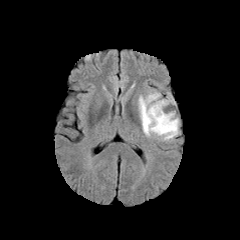
FLAIR MR.
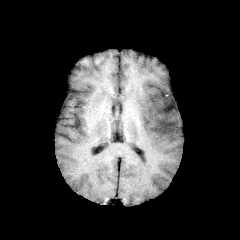
T1-weighted MR image.
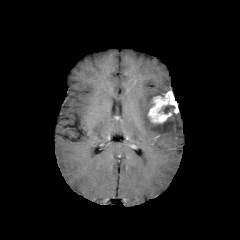
Post-contrast T1-weighted MR of the same slice.
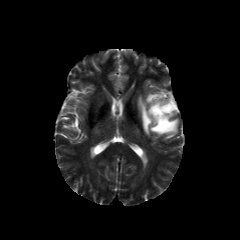
Same slice, T2-weighted MR image.
Head
The non-enhancing tumor core appears at l=163, t=105, r=174, b=113. The enhancing tumor is bounded by l=147, t=91, r=177, b=123. The edema is located at l=138, t=91, r=179, b=140.